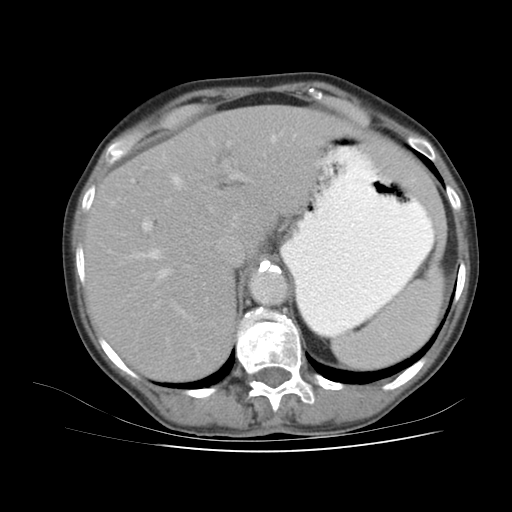

CT scan slice, Image size 512x512
Segmented structures:
- spleen: <box>334,270,441,370</box>